FLAIR magnetic resonance.
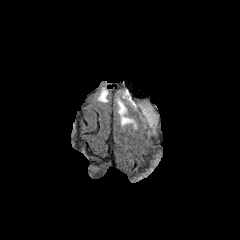
T1-weighted MR image.
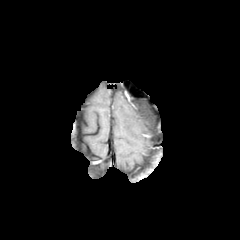
Post-contrast T1-weighted MR.
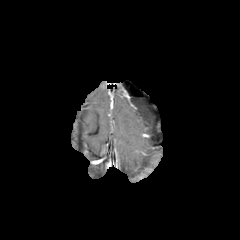
T2-weighted magnetic resonance.
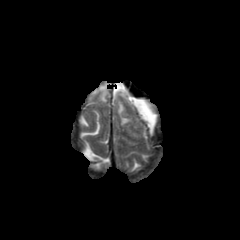
Brain
non-enhancing_tumor_core:
  - 132:101:153:120
edema:
  - 97:83:107:103
  - 115:89:155:128